Field of view 37 mm wide, 1.00 mm slice spacing. Slice index 6. MRI.

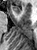

The anterior hippocampus lies within 13, 6, 20, 13.